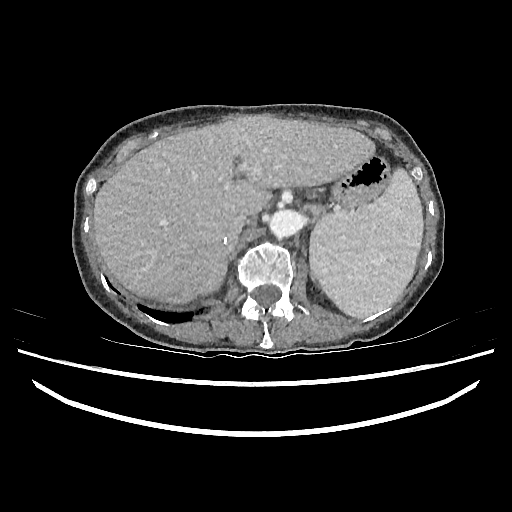

512x512. Computed tomography. {"liver": ["94,115,374,302"]}